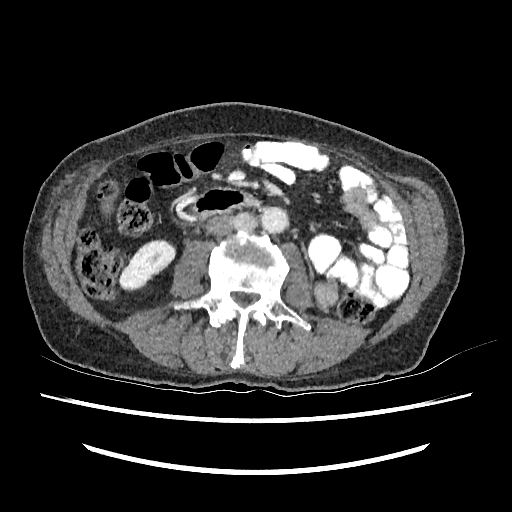
CT slice. The kidney is located at (left=120, top=241, right=174, bottom=288).